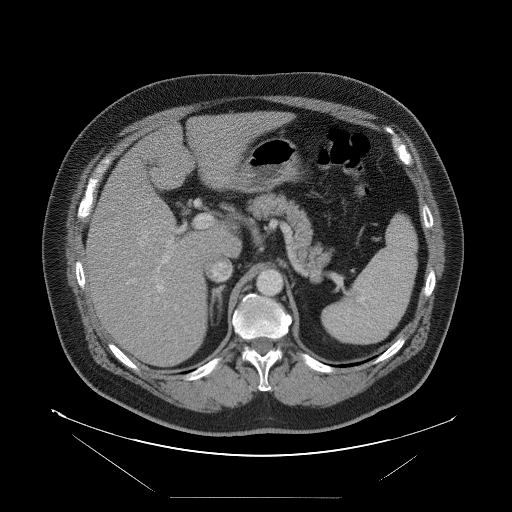

CT image, Abdomen, 512x512 px

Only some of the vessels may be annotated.
Hepatic vessel = x1=157 y1=266 x2=159 y2=270, x1=174 y1=304 x2=177 y2=309, x1=146 y1=293 x2=148 y2=295, x1=139 y1=231 x2=146 y2=244, x1=155 y1=277 x2=163 y2=291, x1=116 y1=223 x2=118 y2=225, x1=156 y1=238 x2=173 y2=263, x1=164 y1=301 x2=166 y2=307, x1=126 y1=278 x2=136 y2=284.